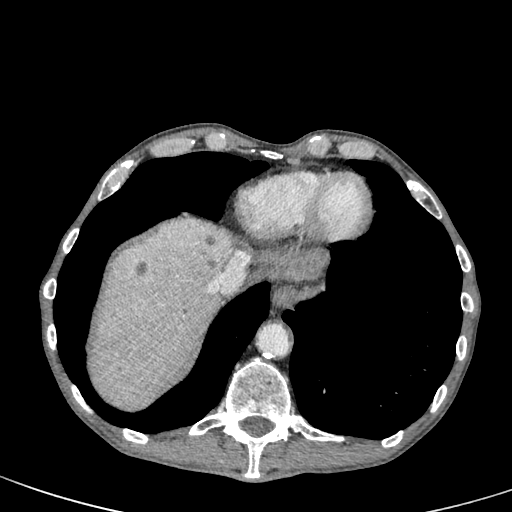

CT scan slice. 512x512 px.
liver: 258, 250, 304, 280; 316, 251, 330, 277; 87, 217, 233, 411 | hepatic lesion: 136, 262, 146, 273; 222, 249, 231, 259; 262, 250, 328, 279